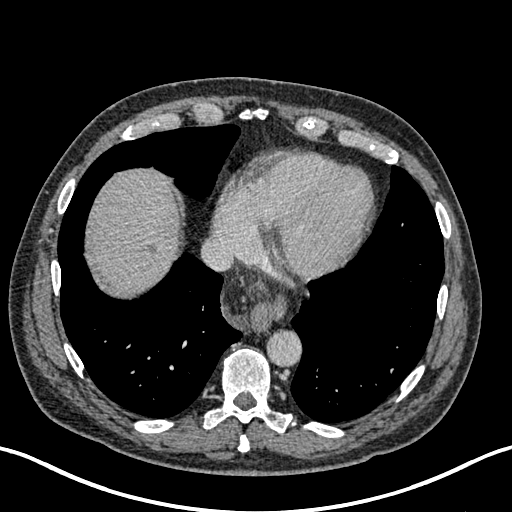 CT slice | Image size 512x512 | Abdomen
focal_liver_lesion:
  - (x1=148, y1=243, x2=156, y2=254)
liver:
  - (x1=86, y1=169, x2=179, y2=296)